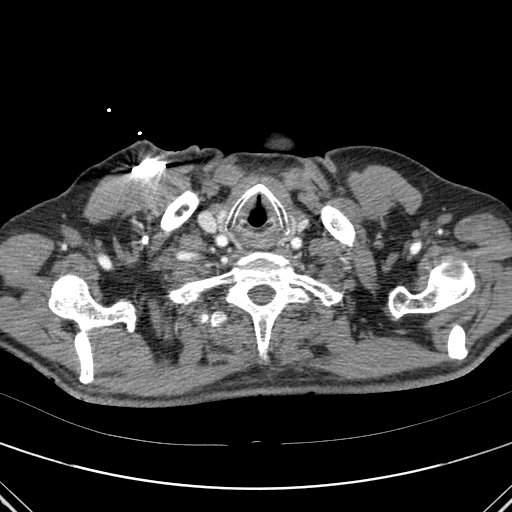 CT scan slice.

7 bone regions are bounded by [x1=48, y1=275, x2=135, y2=383], [x1=389, y1=259, x2=474, y2=318], [x1=321, y1=205, x2=354, y2=246], [x1=161, y1=191, x2=198, y2=233], [x1=411, y1=242, x2=420, y2=253], [x1=447, y1=325, x2=467, y2=359], [x1=169, y1=252, x2=342, y2=359].